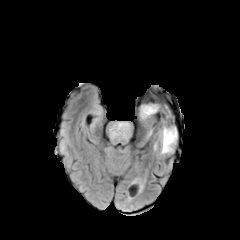
FLAIR MRI.
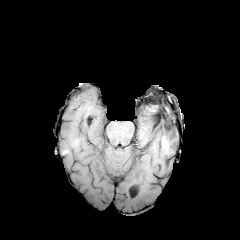
T1-weighted MR.
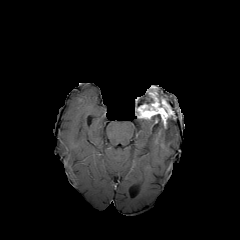
Same slice, post-contrast T1-weighted MRI.
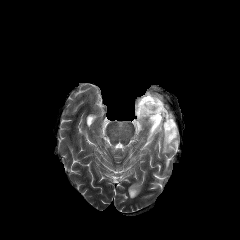
T2-weighted MRI of the same slice.
Head, 240x240 px
Non-enhancing tumor core — bbox(141, 96, 154, 104); bbox(158, 118, 175, 136).
Enhancing tumor — bbox(136, 96, 171, 128).
Edema — bbox(154, 128, 177, 155).